FLAIR MRI.
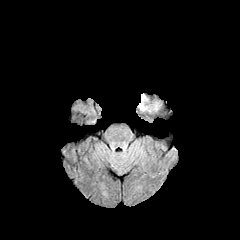
T1-weighted magnetic resonance.
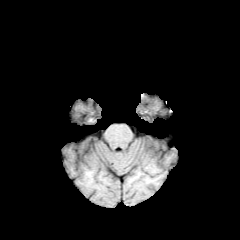
Post-contrast T1-weighted MR.
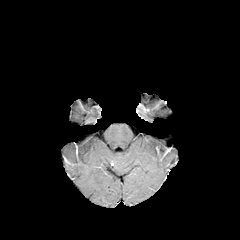
T2-weighted magnetic resonance.
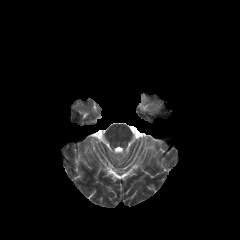
240x240; Head
Non-enhancing tumor core: bounding box l=139, t=103, r=150, b=110.
Edema: bounding box l=140, t=93, r=148, b=103; l=148, t=102, r=160, b=113.